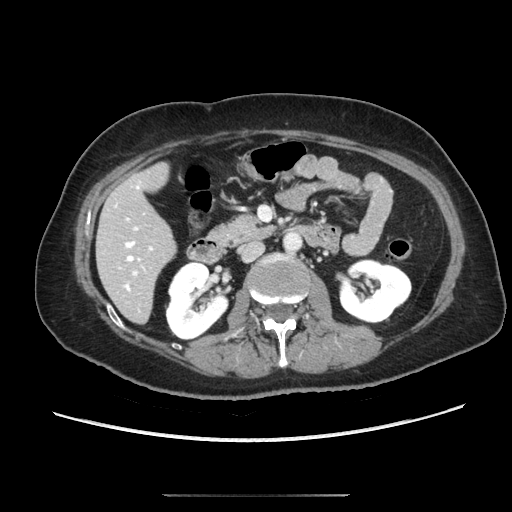

CT; 512x512; Abdomen
{
  "pancreas": [
    "x1=223 y1=215 x2=271 y2=245"
  ]
}